Image width 400 mm, Computed tomography

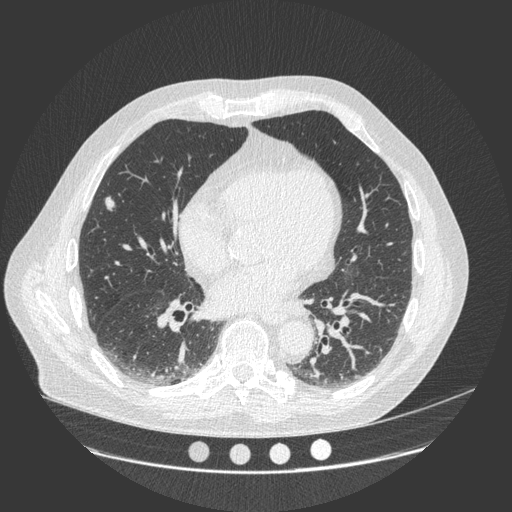 The lung tumor is at {"x1": 100, "y1": 195, "x2": 117, "y2": 213}.